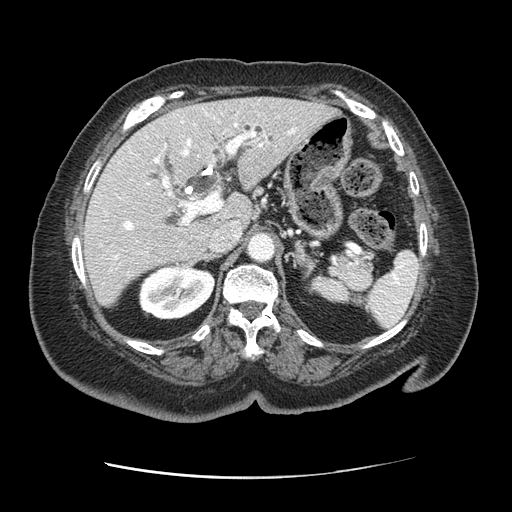
CT slice
{"pancreas": ["left=329, top=250, right=373, bottom=292"]}